Slice index 31.
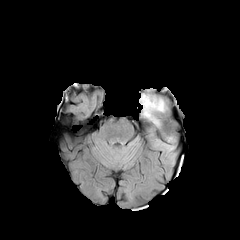
FLAIR MR image.
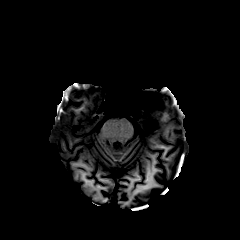
T1-weighted MRI of the same slice.
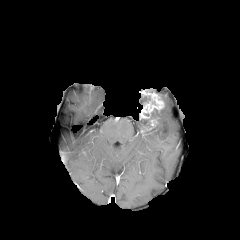
Post-contrast T1-weighted MR.
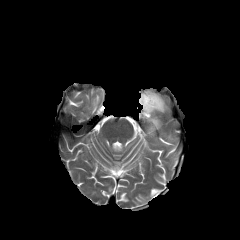
T2-weighted MR.
Findings:
- enhancing tumor: 150 119 157 129, 141 91 164 118